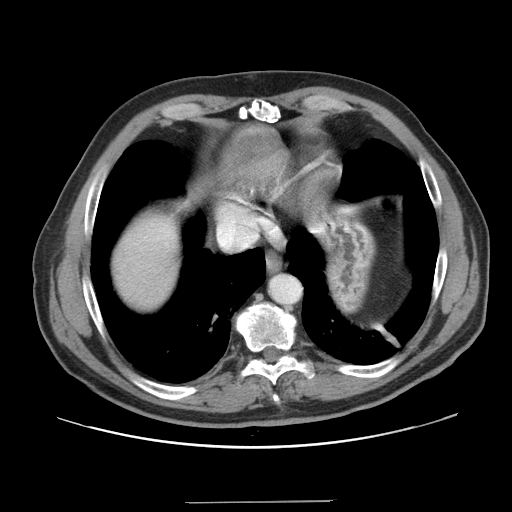

512x512 px, Liver, CT scan slice

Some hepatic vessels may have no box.
hepatic vessel: 225 247 228 247, 219 217 257 247